FLAIR magnetic resonance.
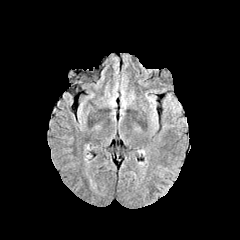
T1-weighted magnetic resonance.
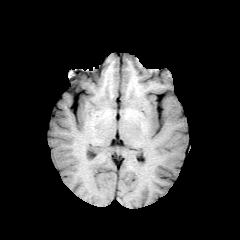
Post-contrast T1-weighted MR.
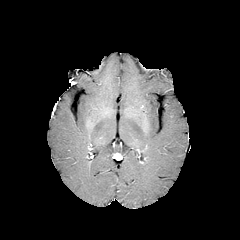
T2-weighted magnetic resonance.
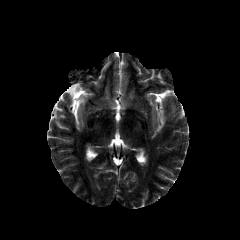
<segmentation>
  <edema>(163,94,181,114), (148,98,157,125)</edema>
</segmentation>